Abdomen. Slice 311 of 836. CT image. Image width 348 mm. 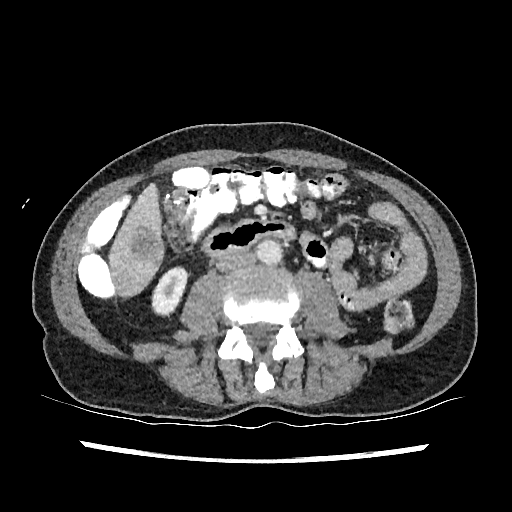

liver:
  - 110,184,162,296
kidney:
  - 153,268,186,313
liver_lesion:
  - 131,228,162,257